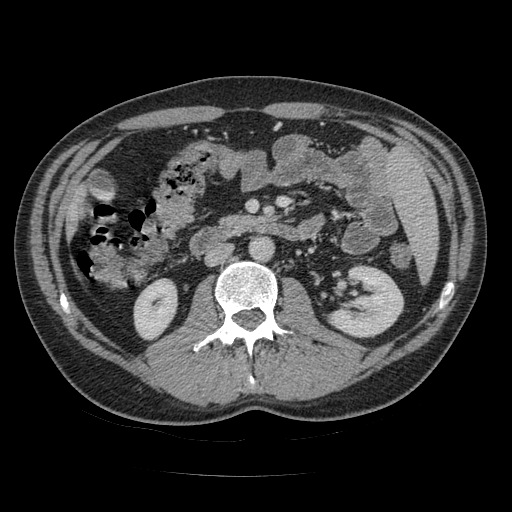

512x512; CT scan slice

The pancreas is bounded by region(225, 215, 263, 224).